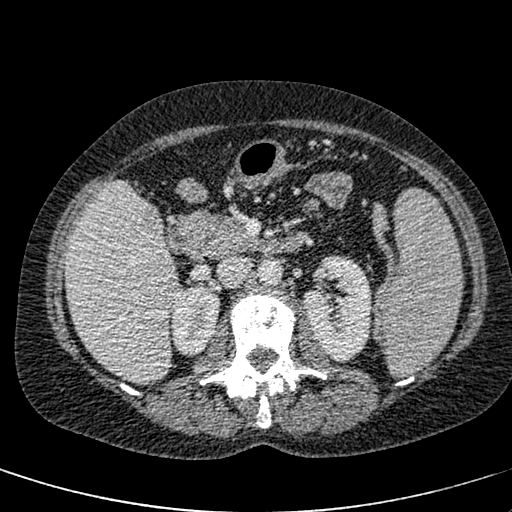
CT image
Kidney: bounding box x1=171 y1=287 x2=219 y2=351, x1=303 y1=256 x2=370 y2=361.
Liver: bounding box x1=63 y1=181 x2=176 y2=386.
Hepatic lesion: bounding box x1=136 y1=202 x2=160 y2=231.